FLAIR magnetic resonance.
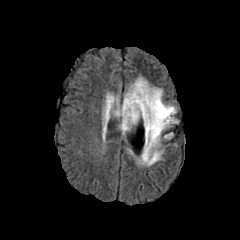
T1-weighted magnetic resonance.
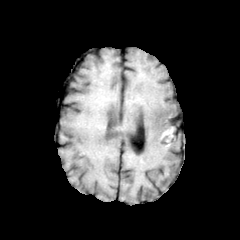
Post-contrast T1-weighted MRI.
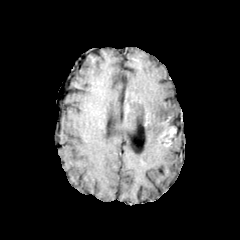
T2-weighted MR.
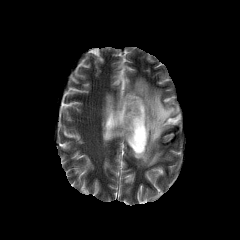
Segmented structures:
- edema: l=103, t=79, r=178, b=166
- non-enhancing tumor core: l=139, t=108, r=153, b=132; l=122, t=100, r=131, b=119; l=152, t=117, r=173, b=131